FLAIR magnetic resonance.
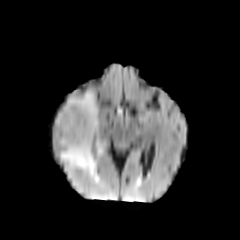
T1-weighted MRI.
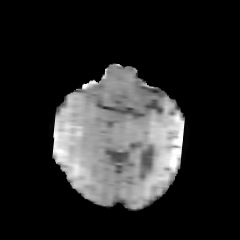
Post-contrast T1-weighted MRI.
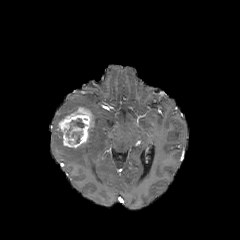
T2-weighted magnetic resonance.
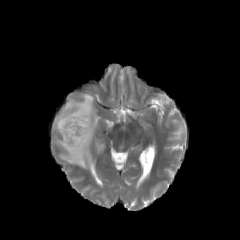
Image size 240x240, Brain
Annotated regions:
* non-enhancing tumor core: 71:131:81:143, 67:119:84:137
* enhancing tumor: 58:106:94:148
* edema: 53:92:103:180